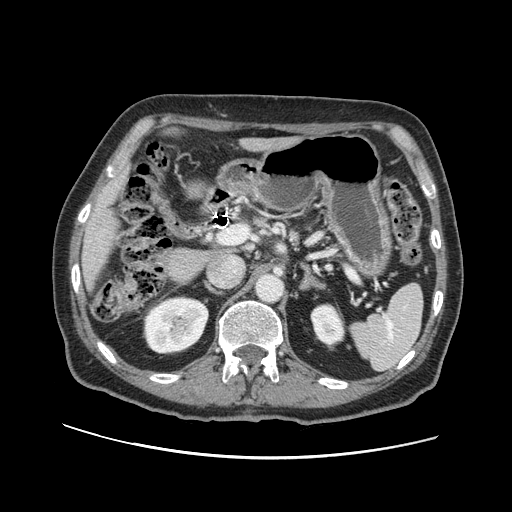
CT | Image size 512x512 | Abdomen

<segmentation>
  <pancreas>bbox=[251, 215, 271, 228]</pancreas>
</segmentation>